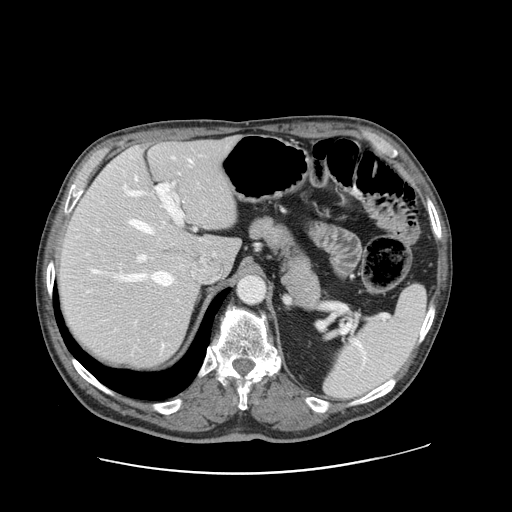 CT; Liver
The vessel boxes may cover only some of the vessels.
hepatic vessel: left=91, top=269, right=99, bottom=272; left=181, top=214, right=183, bottom=215; left=162, top=344, right=162, bottom=348; left=151, top=272, right=172, bottom=285; left=135, top=176, right=137, bottom=180; left=189, top=159, right=191, bottom=162; left=156, top=187, right=160, bottom=190; left=118, top=274, right=145, bottom=280; left=163, top=184, right=166, bottom=188; left=128, top=220, right=151, bottom=232; left=164, top=204, right=166, bottom=206; left=138, top=255, right=145, bottom=261; left=124, top=186, right=141, bottom=195